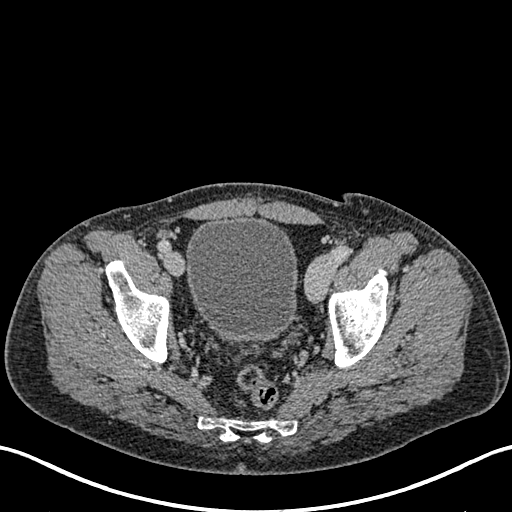
Lower abdomen; CT scan slice

Urinary bladder: bounding box <bbox>185, 216, 297, 342</bbox>.